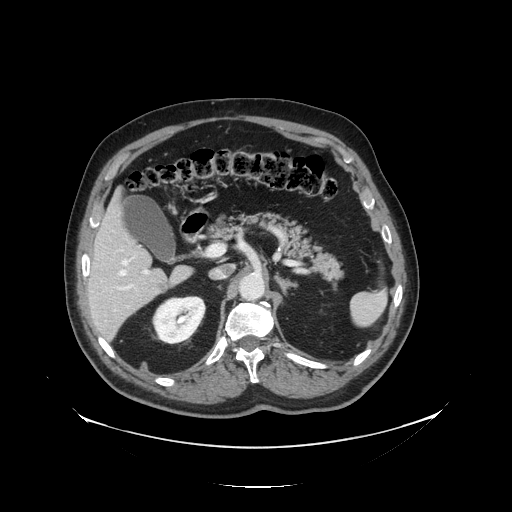
CT scan slice
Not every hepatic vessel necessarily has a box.
Liver tumor: rect(158, 283, 166, 291).
Hepatic vessel: rect(119, 285, 131, 289); rect(123, 258, 132, 265); rect(144, 270, 148, 273); rect(119, 270, 126, 275).